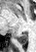 36x52, MRI slice, Hippocampus
The posterior hippocampus is located at (15,32,27,44).